Slice 63/151, Field of view 480 mm wide, 1.50 mm slice spacing, CT 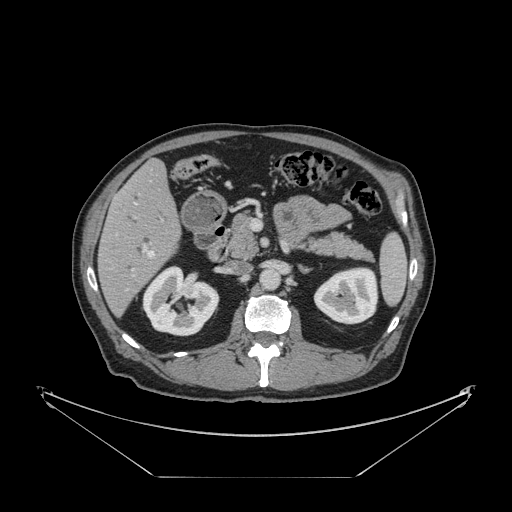
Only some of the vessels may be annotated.
Hepatic vessel: bounding box bbox=[132, 274, 134, 276]; bbox=[132, 269, 133, 270]; bbox=[143, 246, 153, 256].